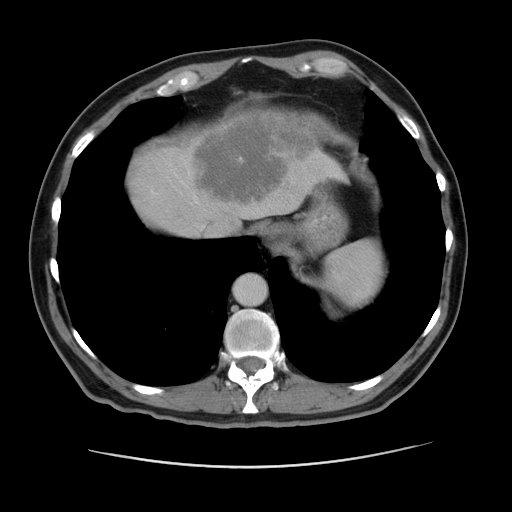
CT slice

Segmented structures:
* liver: l=128, t=115, r=348, b=237; l=253, t=111, r=326, b=141
* focal liver lesion: l=193, t=113, r=320, b=203